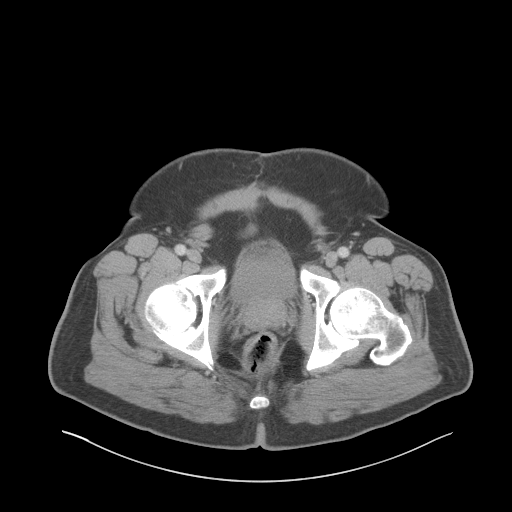
CT scan slice; 512x512
Annotated regions:
* urinary bladder: x1=231, y1=262, x2=296, y2=305